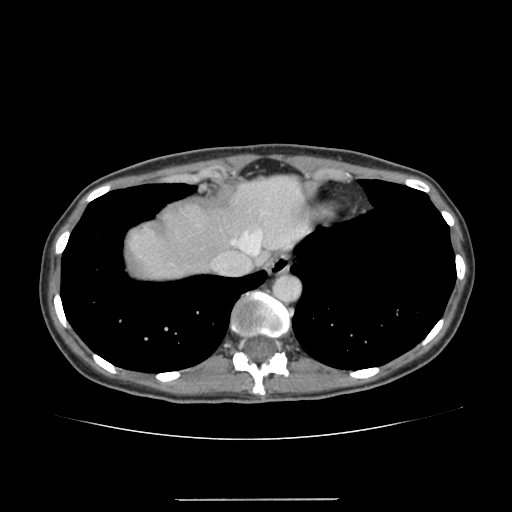
CT image
The liver is at bbox=[130, 176, 309, 280].